Head. Slice 76/155.
FLAIR MR.
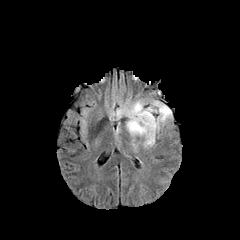
T1-weighted MRI.
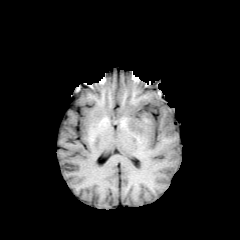
Post-contrast T1-weighted MR.
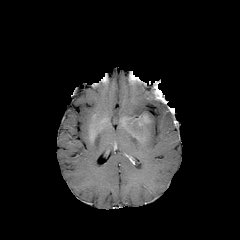
T2-weighted magnetic resonance.
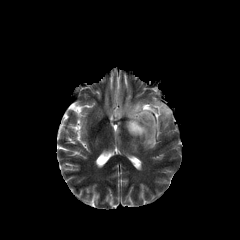
The non-enhancing tumor core lies within [138,115,147,124]. The edema is at [120,95,173,151].